Slice 354 of 836. Image width 400 mm. CT. 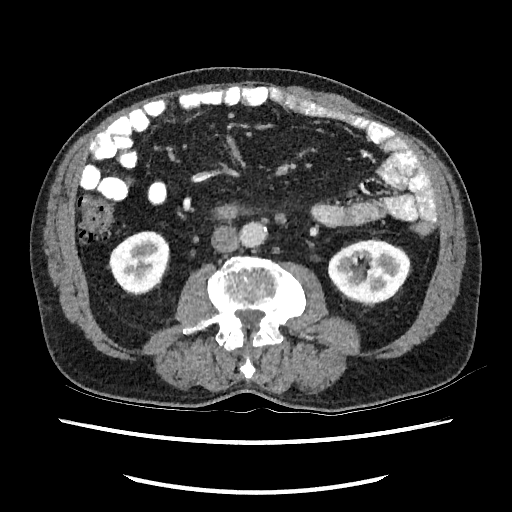
Kidney: [109,231,169,294], [328,240,409,305].